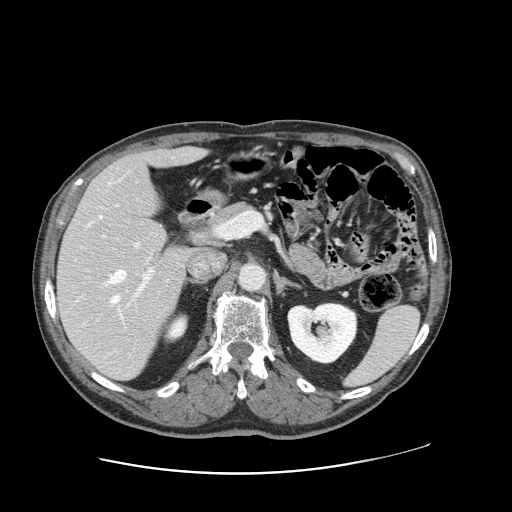
CT image, Abdomen, 512x512 px

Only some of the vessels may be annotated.
hepatic vessel: l=134, t=242, r=138, b=247; l=89, t=222, r=92, b=224; l=100, t=215, r=101, b=217; l=107, t=270, r=125, b=282; l=137, t=268, r=152, b=292; l=111, t=296, r=119, b=302; l=109, t=183, r=110, b=184